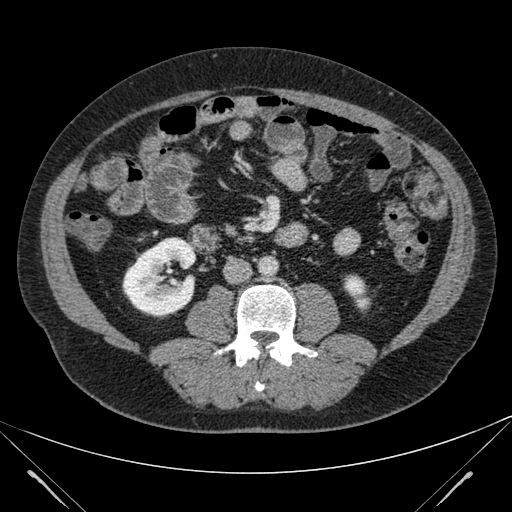
CT slice
3 kidney regions appear at (123, 238, 195, 315), (357, 299, 367, 307), (346, 277, 363, 295).